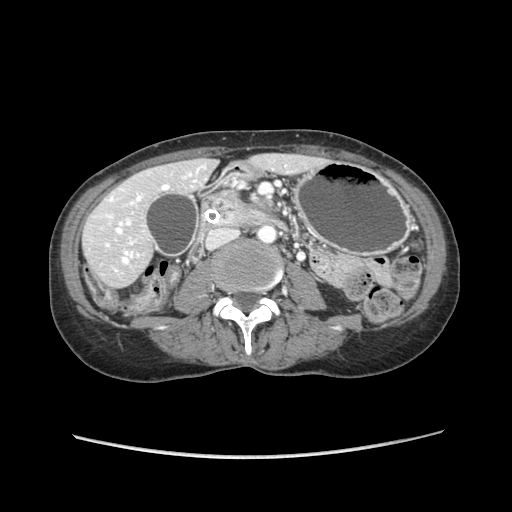
512x512 px. Abdomen. CT.
The pancreas lies within (left=208, top=190, right=276, bottom=227).